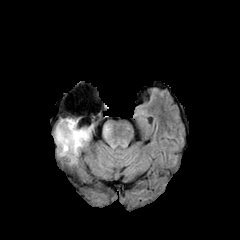
FLAIR MR image.
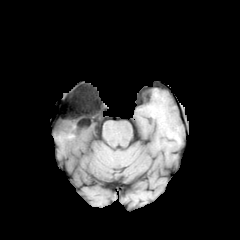
T1-weighted MR image of the same slice.
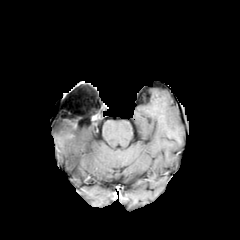
Post-contrast T1-weighted magnetic resonance of the same slice.
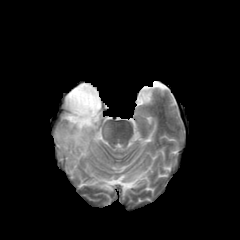
T2-weighted MR.
Brain
<segmentation>
  <edema><box>54,118,93,162</box></edema>
</segmentation>